Slice 460/756, CT image, Field of view 391 mm wide, 0.80 mm slice spacing
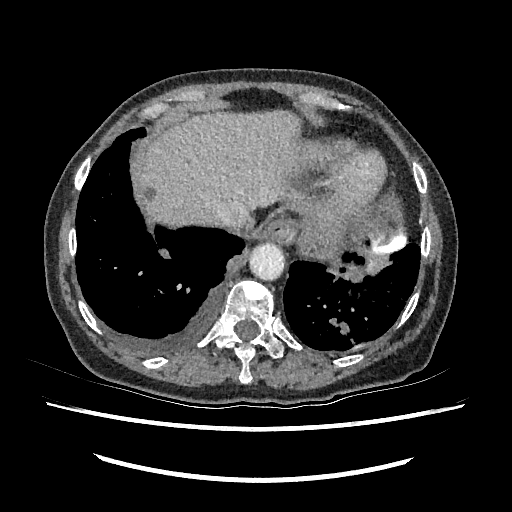

{"focal_liver_lesion": ["145 189 155 199"], "liver": ["140 110 316 228"]}